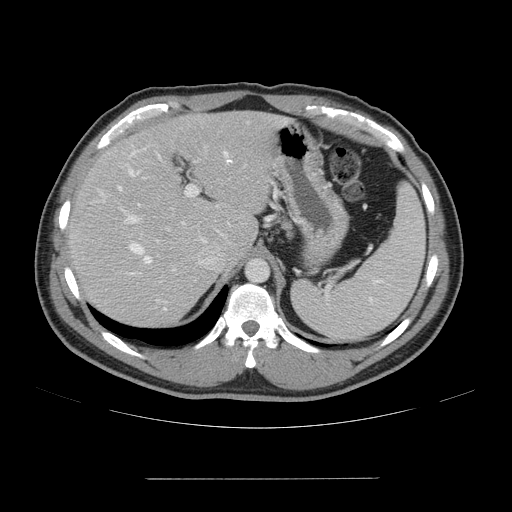 512x512; Computed tomography
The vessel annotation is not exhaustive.
Top 15 of 18 hepatic vessel regions — [x1=130, y1=272, x2=139, y2=274], [x1=224, y1=152, x2=227, y2=155], [x1=144, y1=256, x2=150, y2=262], [x1=118, y1=187, x2=121, y2=189], [x1=222, y1=235, x2=225, y2=237], [x1=185, y1=185, x2=197, y2=196], [x1=123, y1=210, x2=126, y2=212], [x1=129, y1=150, x2=139, y2=156], [x1=125, y1=214, x2=137, y2=223], [x1=100, y1=192, x2=103, y2=198], [x1=156, y1=299, x2=158, y2=301], [x1=127, y1=164, x2=128, y2=166], [x1=129, y1=244, x2=142, y2=253], [x1=182, y1=222, x2=184, y2=223], [x1=129, y1=168, x2=140, y2=175].